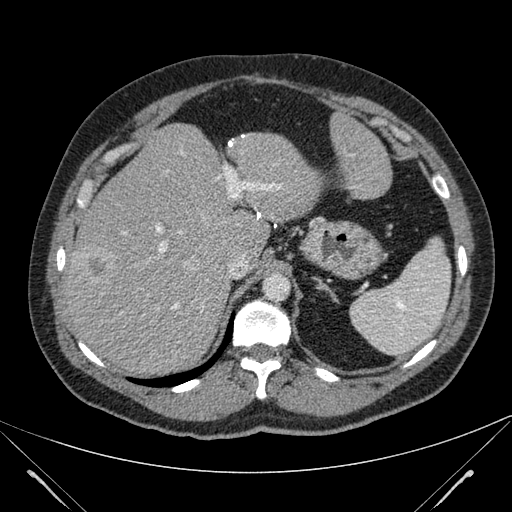
512x512 px. CT slice.
liver:
  - l=330, t=111, r=391, b=198
  - l=58, t=123, r=322, b=376
focal_liver_lesion:
  - l=88, t=256, r=107, b=276